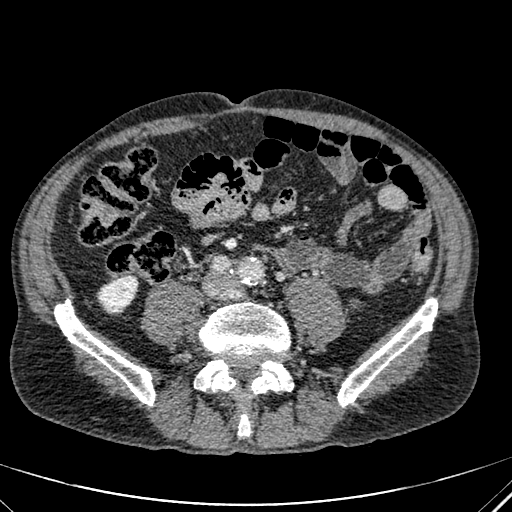
CT scan slice. Abdomen. The kidney is located at x1=99, y1=276, x2=137, y2=311.